CT image

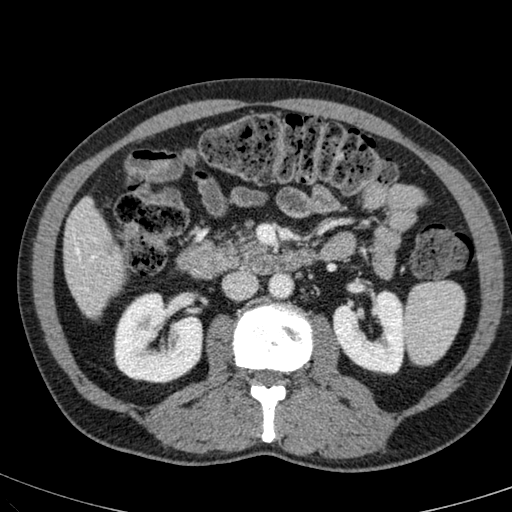
{"liver_lesion": ["102,242,116,257"], "liver": ["64,201,122,316"], "kidney": ["334,292,403,371", "116,294,201,381"]}